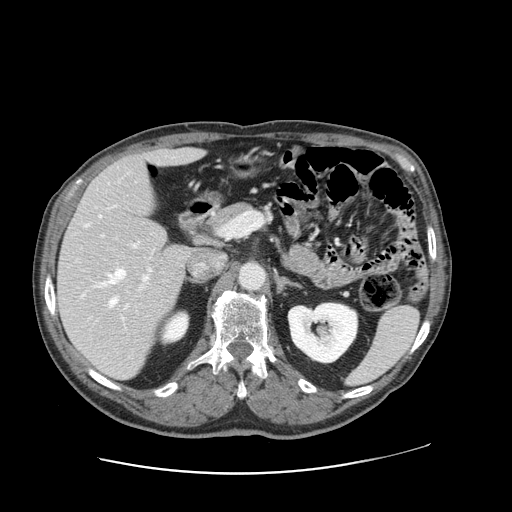
Abdomen; Computed tomography

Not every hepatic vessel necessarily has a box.
7 hepatic vessel regions are bounded by [143, 275, 147, 281], [85, 224, 88, 225], [133, 242, 138, 247], [148, 268, 150, 270], [110, 298, 116, 305], [97, 269, 124, 286], [99, 215, 101, 217].